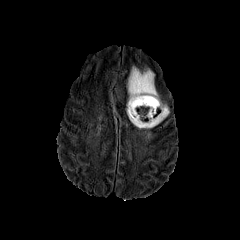
FLAIR MRI.
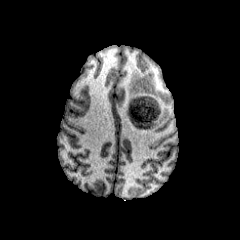
T1-weighted MR of the same slice.
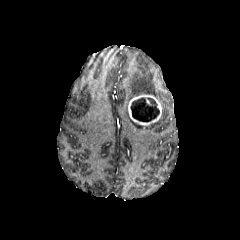
Post-contrast T1-weighted MR image of the same slice.
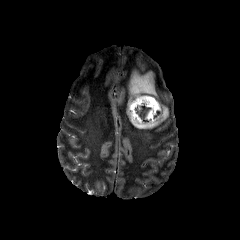
T2-weighted MR image of the same slice.
Brain.
Enhancing tumor: bounding box left=128, top=94, right=161, bottom=125.
Non-enhancing tumor core: bounding box left=131, top=98, right=159, bottom=121.
Edema: bounding box left=145, top=104, right=169, bottom=128; left=127, top=67, right=160, bottom=106.